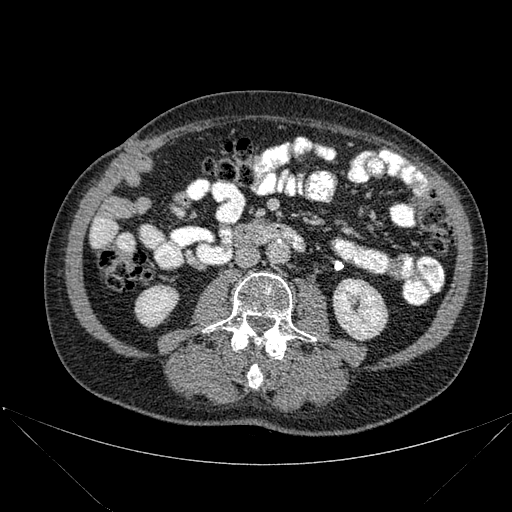
Abdomen; 512x512 px; Computed tomography
<segmentation>
  <kidney>box=[135, 286, 177, 325]; box=[333, 279, 387, 340]</kidney>
  <bone>box=[203, 273, 316, 359]; box=[247, 364, 262, 387]</bone>
</segmentation>